Computed tomography

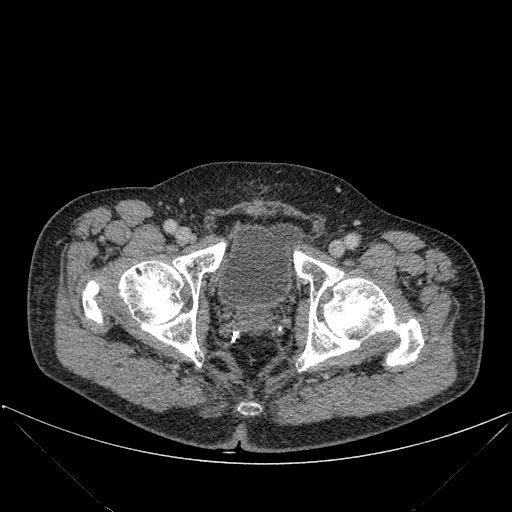
Urinary bladder — l=216, t=223, r=305, b=319.
Bone — l=83, t=281, r=101, b=322; l=119, t=242, r=225, b=366; l=238, t=403, r=258, b=413; l=294, t=251, r=423, b=370.